Head | Image size 240x240 | Slice index 82
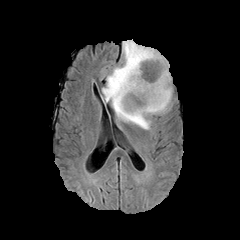
FLAIR MRI.
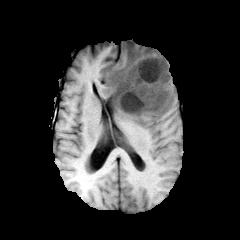
Same slice, T1-weighted MR image.
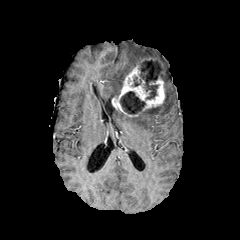
Post-contrast T1-weighted MR.
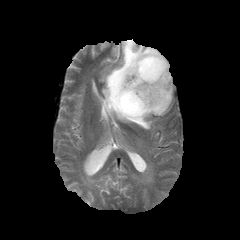
T2-weighted MR image of the same slice.
<segmentation>
  <non-enhancing_tumor_core>box=[121, 91, 145, 113]; box=[140, 62, 160, 99]</non-enhancing_tumor_core>
  <edema>box=[102, 39, 173, 129]</edema>
  <enhancing_tumor>box=[112, 57, 165, 117]</enhancing_tumor>
</segmentation>